Image width 411 mm | Image size 512x512 | CT 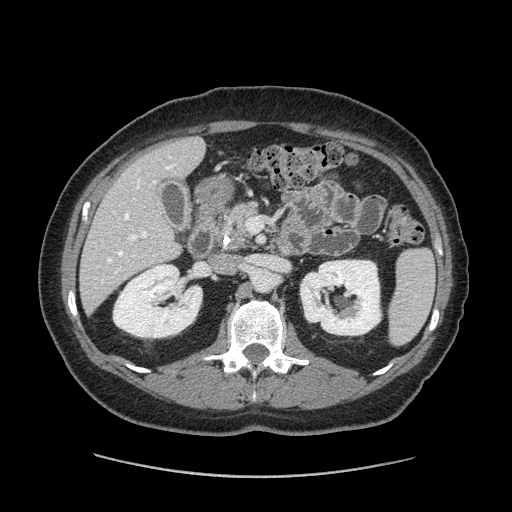

Findings:
• pancreas: box(225, 203, 257, 249)